CT slice. 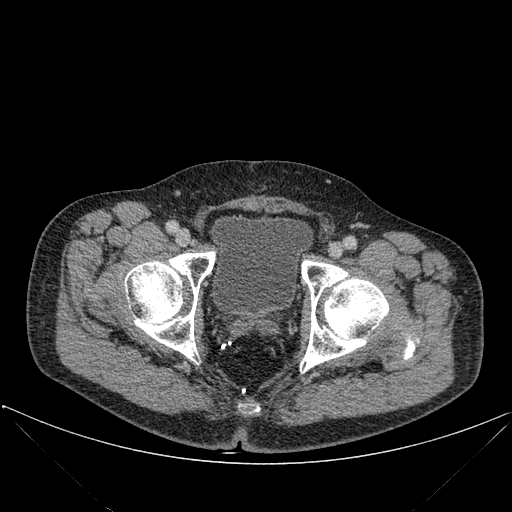 urinary_bladder:
  - box=[210, 215, 313, 323]
bone:
  - box=[403, 339, 414, 359]
  - box=[239, 404, 259, 412]
  - box=[300, 260, 388, 372]
  - box=[125, 251, 215, 362]